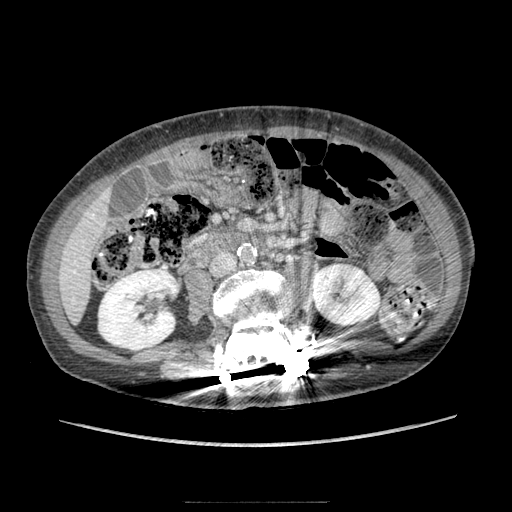
CT slice; Abdomen
pancreas: <bbox>204, 234, 237, 251</bbox>